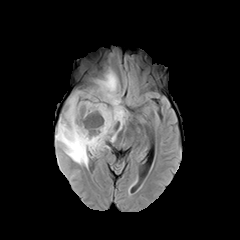
FLAIR magnetic resonance.
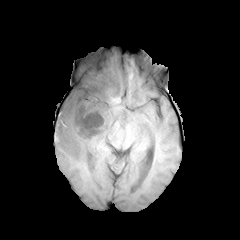
Same slice, T1-weighted MR image.
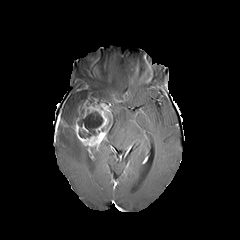
Same slice, post-contrast T1-weighted MRI.
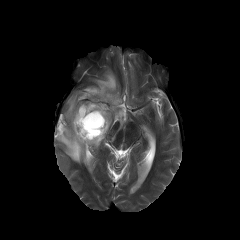
T2-weighted MRI of the same slice.
Non-enhancing tumor core: x1=58 y1=116 x2=65 y2=129, x1=78 y1=88 x2=111 y2=113, x1=78 y1=112 x2=102 y2=138.
Edema: x1=55 y1=71 x2=127 y2=167.
Enhancing tumor: x1=55 y1=117 x2=62 y2=135, x1=72 y1=99 x2=111 y2=147.